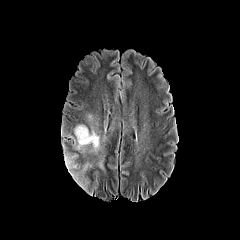
FLAIR MR image.
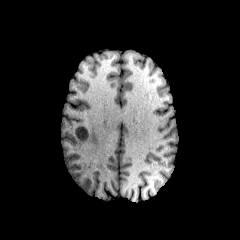
T1-weighted magnetic resonance.
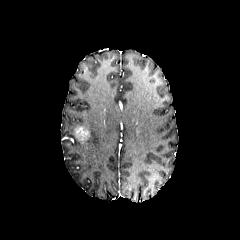
Post-contrast T1-weighted MR image of the same slice.
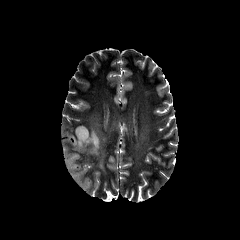
T2-weighted MRI.
Enhancing tumor: bounding box box=[75, 126, 89, 145].
Edema: bounding box box=[66, 127, 101, 154]; box=[64, 153, 91, 189].